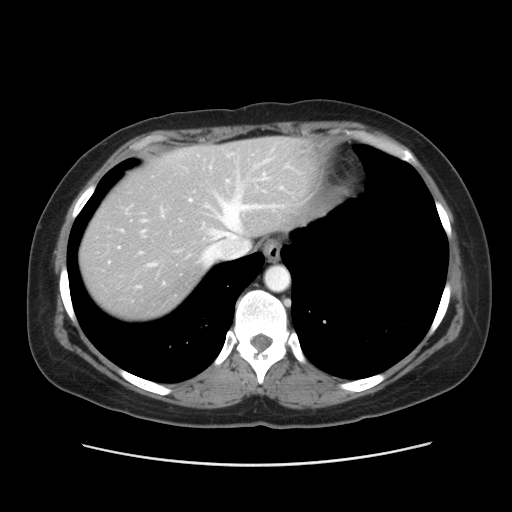

CT

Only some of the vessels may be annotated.
Hepatic vessel: bounding box <bbox>212, 174, 281, 242</bbox>, <bbox>142, 220, 145, 221</bbox>, <bbox>188, 199, 191, 201</bbox>, <bbox>205, 249, 209, 252</bbox>, <bbox>254, 159, 271, 167</bbox>, <bbox>226, 180, 228, 181</bbox>, <bbox>137, 286, 139, 287</bbox>, <bbox>202, 224, 203, 228</bbox>, <bbox>161, 209, 163, 217</bbox>, <bbox>139, 252, 141, 253</bbox>, <bbox>227, 154, 231, 156</bbox>, <bbox>140, 230, 144, 232</bbox>.